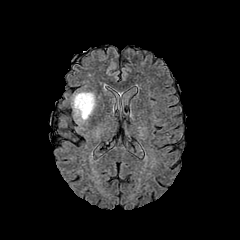
FLAIR MR.
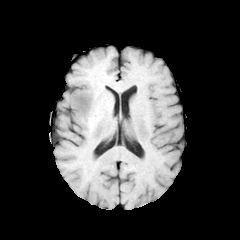
T1-weighted MRI.
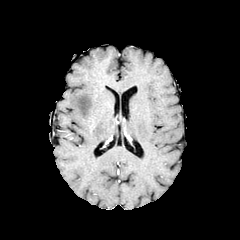
Post-contrast T1-weighted magnetic resonance.
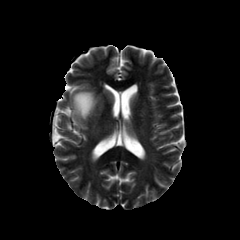
Same slice, T2-weighted MR.
Edema: bounding box 72,92,95,119.